Slice index 50, Image width 405 mm, Computed tomography

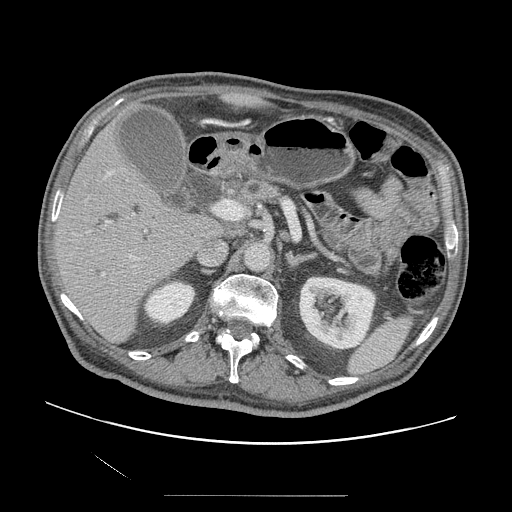 pancreas: x1=236 y1=179 x2=282 y2=206